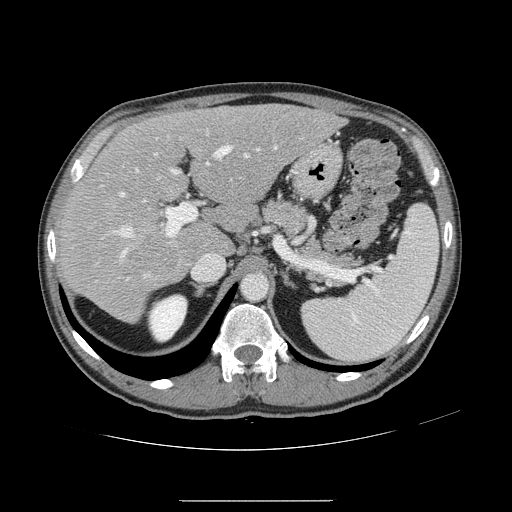 Computed tomography; Image size 512x512
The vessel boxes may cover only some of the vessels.
<segmentation partial="true">
  <liver_tumor>[129,244,178,269]</liver_tumor>
  <hepatic_vessel shown="15" total="17">[275,146,276,148], [167,203,195,235], [257,148,259,150], [136,169,138,171], [143,199,145,201], [171,169,177,174], [121,249,126,258], [144,273,149,277], [158,177,160,178], [206,130,207,134], [119,192,124,196], [215,146,231,157], [244,154,248,156], [114,226,134,237], [155,153,156,155]</hepatic_vessel>
</segmentation>